Abdomen, CT slice, Slice index 561

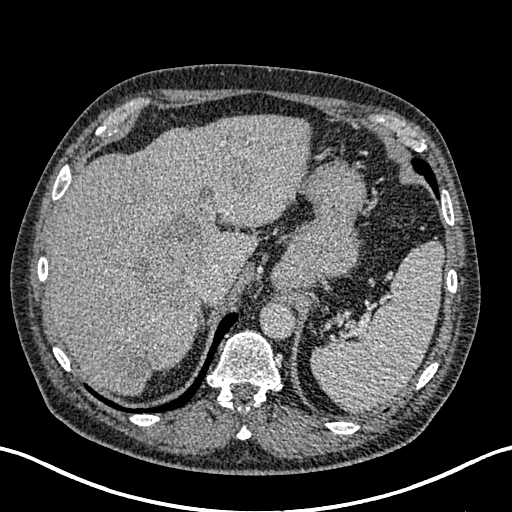

liver: 49, 115, 311, 392 | hepatic lesion: 195, 184, 214, 204; 224, 154, 261, 189; 131, 214, 210, 311; 118, 337, 163, 379